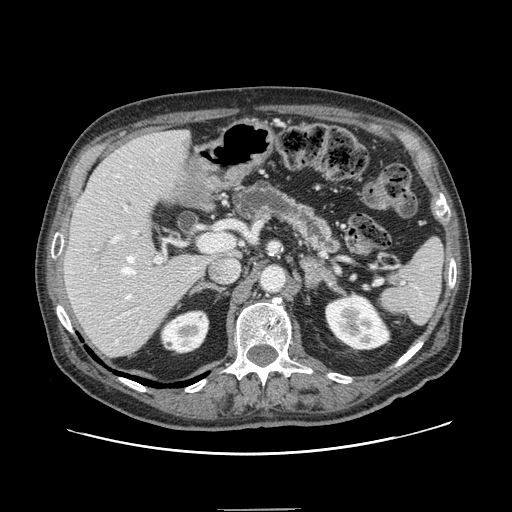 CT; 512x512

Annotated regions:
• pancreas: {"x1": 230, "y1": 178, "x2": 342, "y2": 254}